FLAIR MRI.
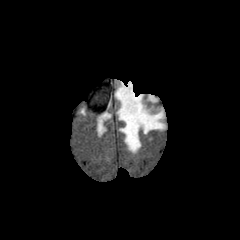
T1-weighted magnetic resonance.
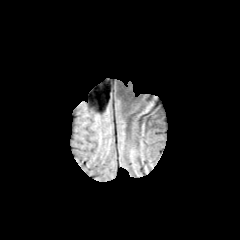
Post-contrast T1-weighted MRI.
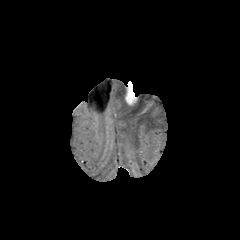
T2-weighted MR image.
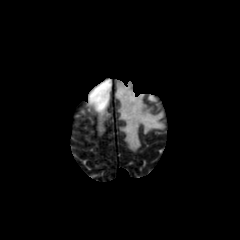
Edema: <box>146,95,157,103</box>, <box>115,81,165,152</box>.
Enhancing tumor: <box>125,85,135,103</box>.